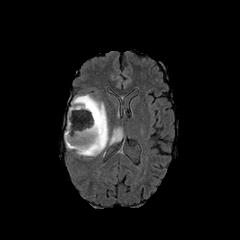
FLAIR magnetic resonance.
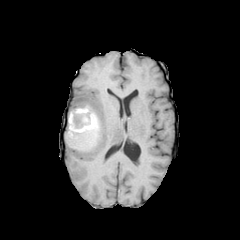
Same slice, T1-weighted magnetic resonance.
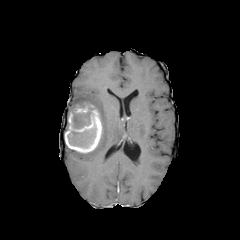
Post-contrast T1-weighted MRI.
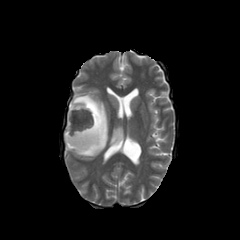
T2-weighted MRI.
Image size 240x240. Brain.
The edema appears at left=68, top=93, right=123, bottom=156. 2 enhancing tumor regions appear at left=75, top=105, right=88, bottom=111; left=64, top=109, right=102, bottom=153. 2 non-enhancing tumor core regions are located at left=68, top=127, right=94, bottom=145; left=71, top=102, right=95, bottom=128.